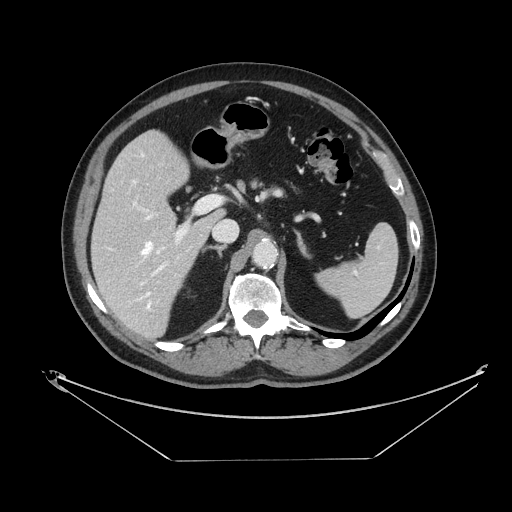 Image size 512x512. CT slice. {
  "pancreas": [
    "(236, 178, 269, 191)"
  ]
}